Slice 28/38, MR, 36x49 px 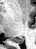

Posterior hippocampus: bounding box region(9, 37, 24, 43).